CT image, 512x512 px, Liver, Slice index 21
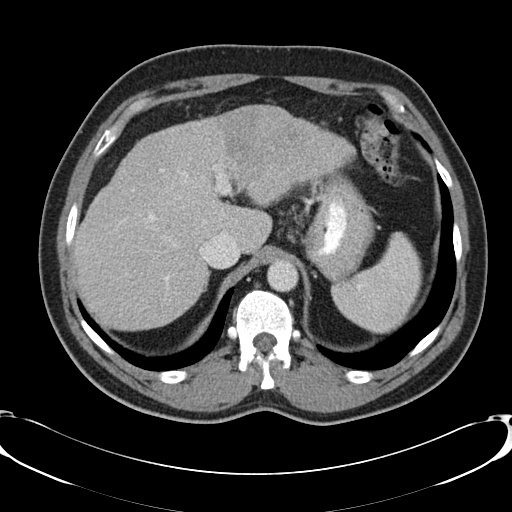
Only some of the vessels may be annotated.
Annotated regions:
• hepatic vessel: bbox(195, 198, 200, 203); bbox(202, 219, 206, 223); bbox(199, 248, 200, 251); bbox(144, 211, 156, 222); bbox(159, 169, 163, 172); bbox(172, 243, 175, 246); bbox(203, 192, 207, 194); bbox(177, 196, 180, 199); bbox(212, 159, 229, 193); bbox(182, 206, 184, 208); bbox(194, 175, 205, 191); bbox(164, 275, 169, 289); bbox(161, 236, 171, 239)